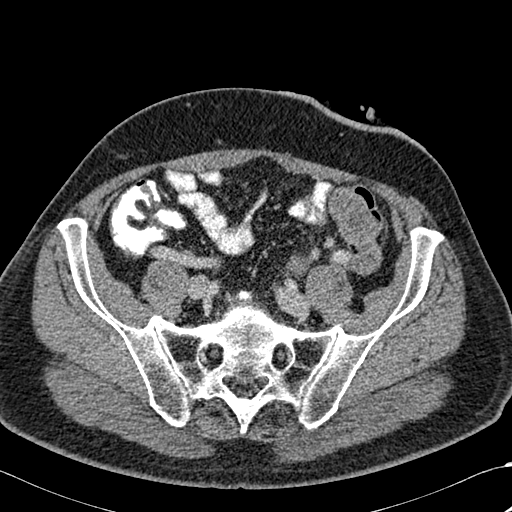

CT image
Segmented structures:
* bone: 239:292:248:299, 57:218:443:432